240x240 px; Field of view 240x240 mm
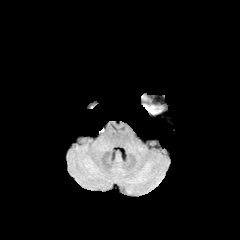
FLAIR magnetic resonance.
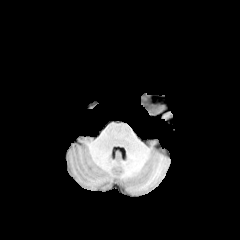
T1-weighted MR of the same slice.
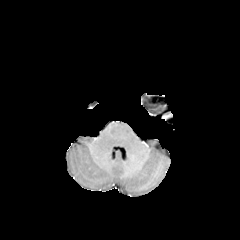
Post-contrast T1-weighted MR.
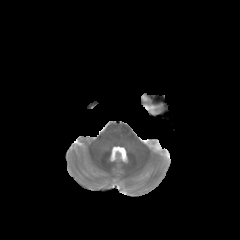
Same slice, T2-weighted MRI.
Edema at 144,104,161,114.